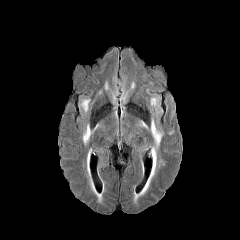
FLAIR MRI.
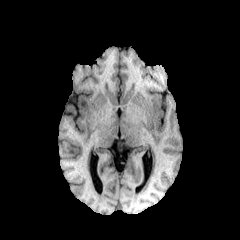
T1-weighted MR image.
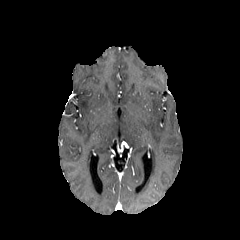
Same slice, post-contrast T1-weighted MR.
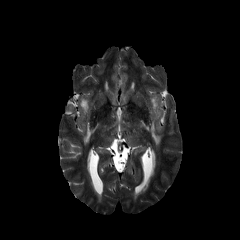
Same slice, T2-weighted MR image.
Brain
Findings:
- edema: (x1=133, y1=147, x2=157, y2=202), (x1=86, y1=149, x2=103, y2=202), (x1=151, y1=119, x2=162, y2=149), (x1=82, y1=124, x2=98, y2=145), (x1=82, y1=99, x2=89, y2=113)